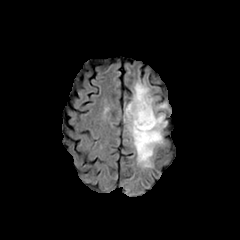
FLAIR magnetic resonance.
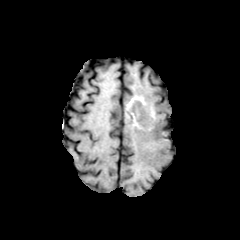
Same slice, T1-weighted MR.
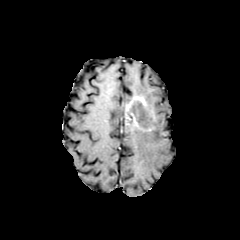
Post-contrast T1-weighted MRI.
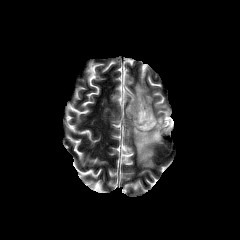
T2-weighted MRI.
Head
Findings:
* non-enhancing tumor core: box(126, 101, 156, 130); box(156, 118, 164, 131)
* enhancing tumor: box(126, 95, 147, 114)
* edema: box(125, 81, 168, 167)